Brain; 240x240 px
FLAIR MRI.
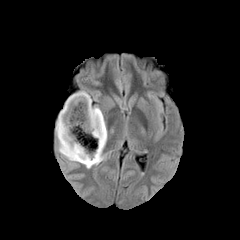
T1-weighted MR image.
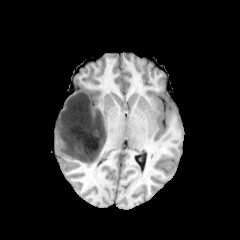
Post-contrast T1-weighted MRI.
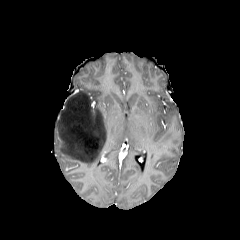
T2-weighted MR.
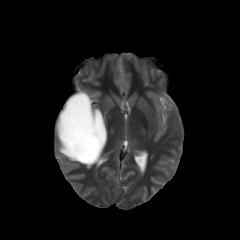
3 edema regions are located at [79, 90, 97, 101], [95, 105, 107, 145], [55, 117, 101, 167]. The non-enhancing tumor core is bounded by [58, 91, 106, 163].